FLAIR MR image.
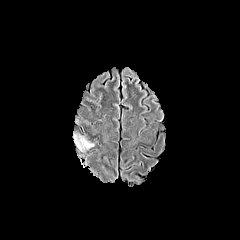
T1-weighted magnetic resonance.
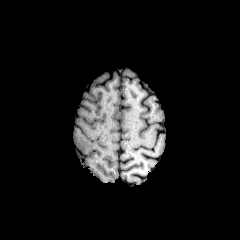
Post-contrast T1-weighted MRI.
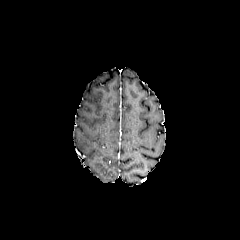
T2-weighted MR image.
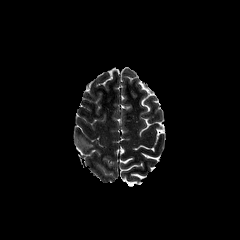
240x240 px, Head
edema: bbox=[74, 134, 93, 152]